Slice index 57
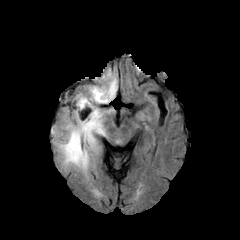
FLAIR MRI.
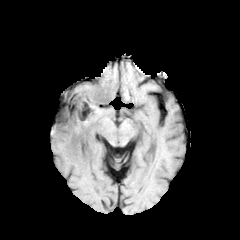
T1-weighted MR image of the same slice.
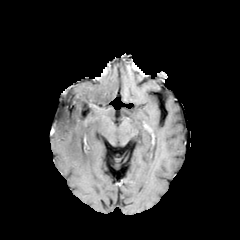
Post-contrast T1-weighted MR.
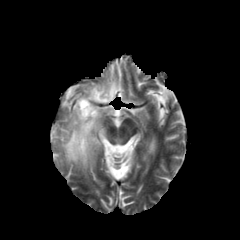
T2-weighted MR image.
Findings:
* edema: x1=51 y1=68 x2=117 y2=181